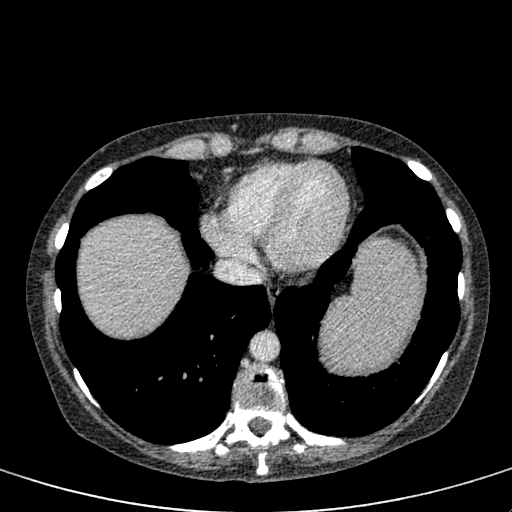
CT
* liver: bbox=[78, 218, 184, 335]